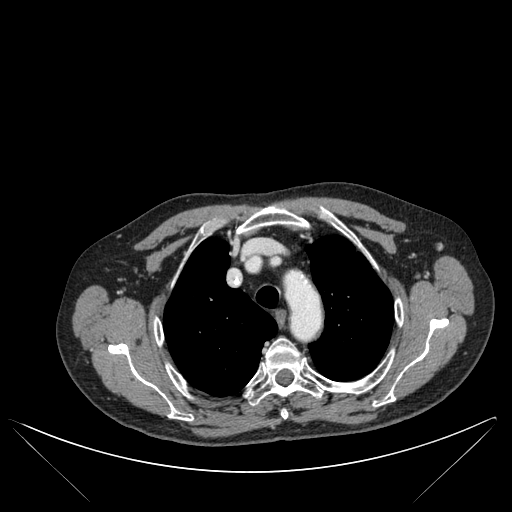 CT scan slice
Lung at <box>163,238,278,396</box>, <box>306,236,393,380</box>.
Bone at <box>320,207,359,245</box>, <box>373,318,448,406</box>, <box>395,298,403,325</box>, <box>281,409,287,418</box>, <box>236,206,309,234</box>, <box>154,317,163,345</box>, <box>108,343,193,420</box>, <box>244,338,394,403</box>, <box>166,364,190,397</box>.